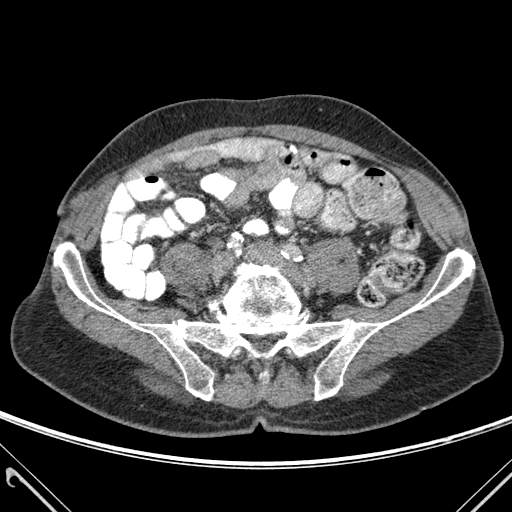
CT. Bone — bbox=[54, 242, 474, 400].